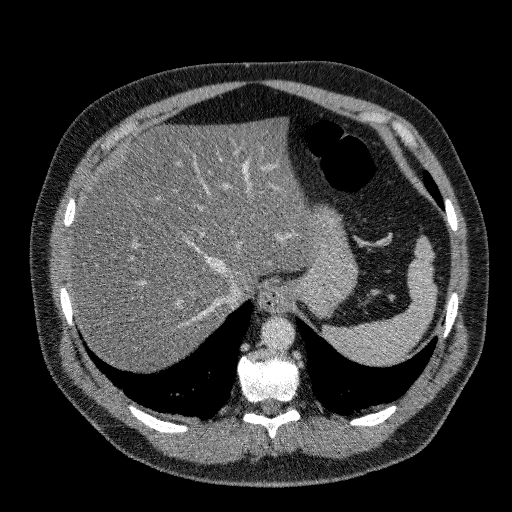

Computed tomography. Abdomen.

liver: x1=70 y1=118 x2=321 y2=370